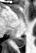

Hippocampus. MR. The posterior hippocampus lies within 15 37 25 47.